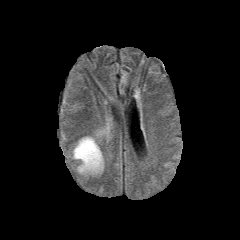
FLAIR MR image.
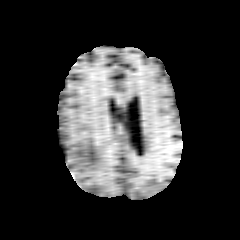
T1-weighted MRI of the same slice.
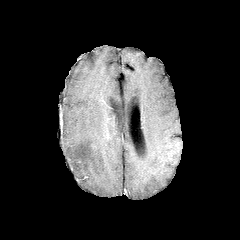
Post-contrast T1-weighted magnetic resonance.
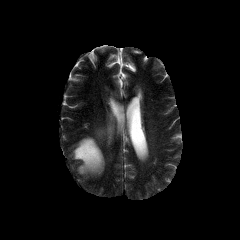
T2-weighted MR of the same slice.
{
  "edema": [
    "(72,136,104,176)"
  ]
}